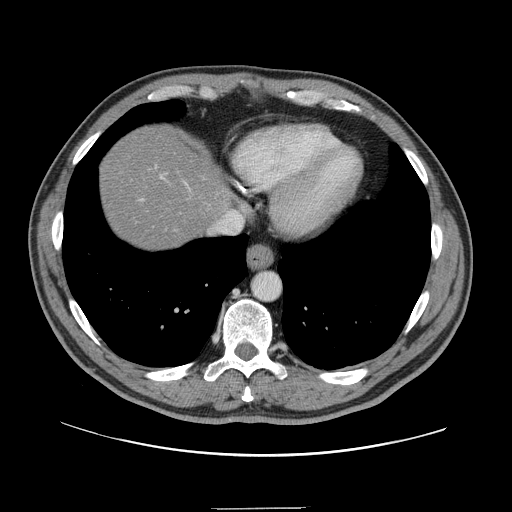 Computed tomography

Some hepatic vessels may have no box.
hepatic_vessel:
  - box(161, 174, 166, 178)